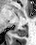

MRI slice; Medial temporal lobe

The posterior hippocampus lies within x1=12 y1=27 x2=26 y2=36.